CT image; Abdomen 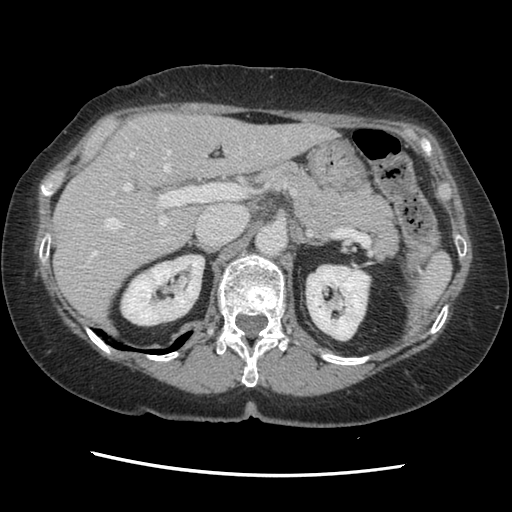

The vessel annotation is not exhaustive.
{"hepatic_vessel": ["<box>163,239,167,240</box>", "<box>159,183,240,205</box>", "<box>252,145,253,147</box>", "<box>167,150,170,153</box>", "<box>105,218,122,229</box>", "<box>283,139,285,140</box>", "<box>123,183,131,190</box>", "<box>159,215,166,225</box>", "<box>117,156,119,158</box>", "<box>111,192,114,193</box>", "<box>90,251,96,258</box>", "<box>164,164,170,171</box>", "<box>130,153,133,156</box>", "<box>141,210,142,211</box>", "<box>131,232,133,233</box>"]}